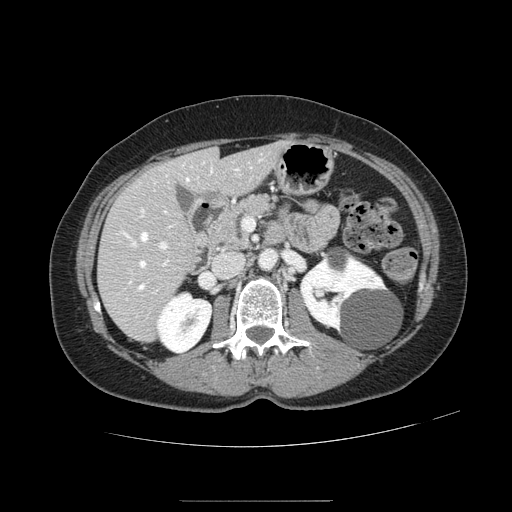 CT image
Pancreas at x1=208 y1=194 x2=278 y2=262.